Image width 493 mm | CT | Abdomen

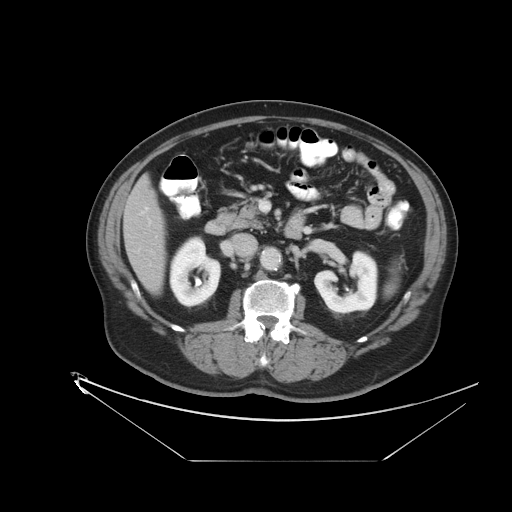 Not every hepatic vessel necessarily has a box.
<segmentation>
  <hepatic_vessel>(x1=146, y1=207, x2=147, y2=209), (x1=149, y1=219, x2=150, y2=223)</hepatic_vessel>
</segmentation>